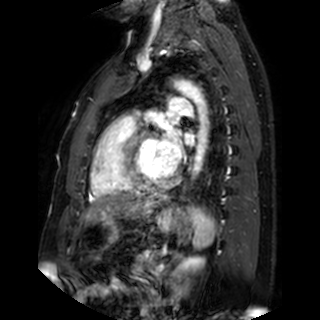

Cardiac | Image size 320x320 | MRI slice
3 left atrium regions are located at (x1=167, y1=110, x2=178, y2=121), (x1=185, y1=133, x2=194, y2=145), (x1=163, y1=127, x2=183, y2=164).